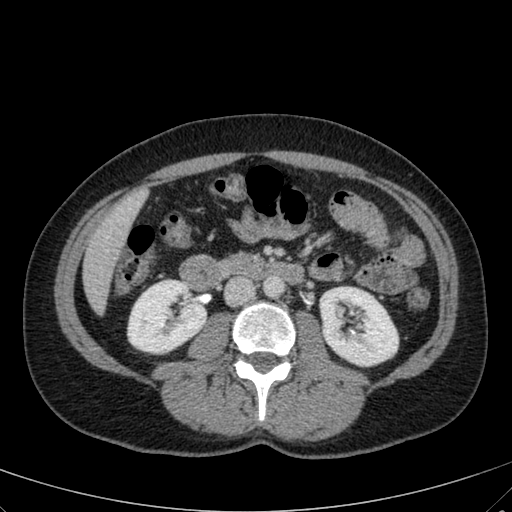
Abdomen; CT slice

Liver = region(83, 200, 135, 313).
Kidney = region(128, 280, 205, 352); region(321, 287, 397, 365).